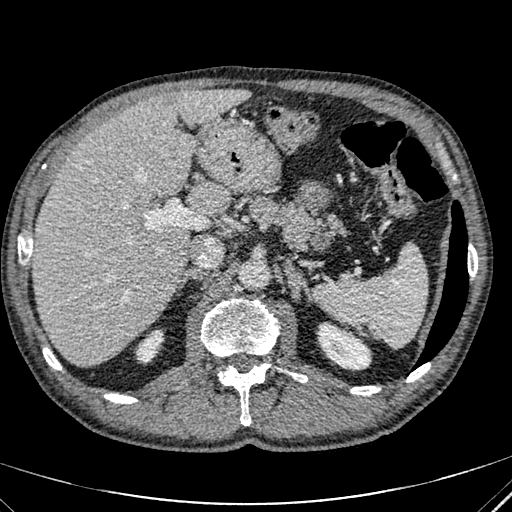

Computed tomography; Image size 512x512; Abdomen

The hepatic lesion lies within (157,94,178,105). 2 liver regions are located at (186,181,231,215), (32,89,251,364). 2 kidney regions are located at (319,324,369,368), (138,331,162,361).